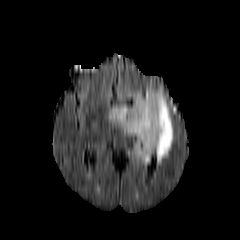
FLAIR MR image.
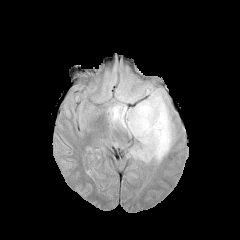
T1-weighted MRI.
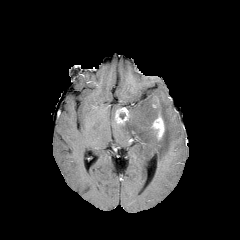
Post-contrast T1-weighted MR.
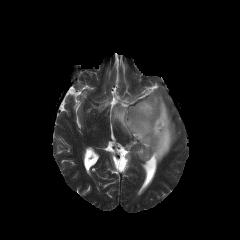
Same slice, T2-weighted MR image.
The edema is bounded by x1=109 y1=86 x2=174 y2=164. 2 enhancing tumor regions appear at x1=115 y1=107 x2=129 y2=123, x1=151 y1=114 x2=164 y2=139.